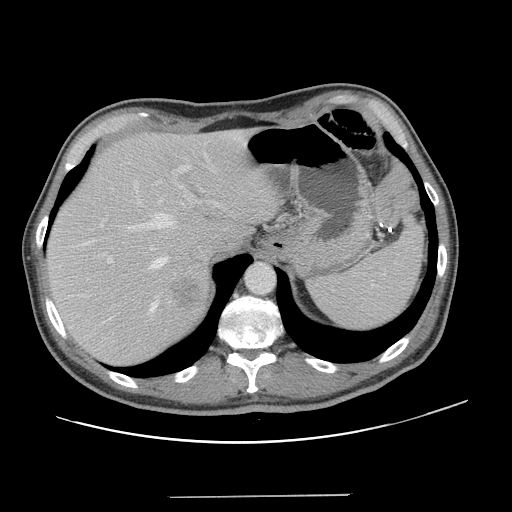 CT slice
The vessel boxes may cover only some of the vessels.
The principal 15 hepatic vessel regions (of 17) appear at left=178, top=165, right=189, bottom=171; left=151, top=257, right=167, bottom=268; left=157, top=181, right=161, bottom=183; left=159, top=199, right=161, bottom=202; left=150, top=248, right=154, bottom=249; left=102, top=253, right=106, bottom=255; left=107, top=256, right=112, bottom=262; left=101, top=224, right=103, bottom=227; left=213, top=202, right=217, bottom=205; left=134, top=182, right=137, bottom=191; left=78, top=240, right=93, bottom=245; left=128, top=214, right=172, bottom=230; left=150, top=297, right=157, bottom=313; left=137, top=198, right=140, bottom=203; left=180, top=186, right=183, bottom=187. The liver tumor lies within left=173, top=278, right=201, bottom=308.